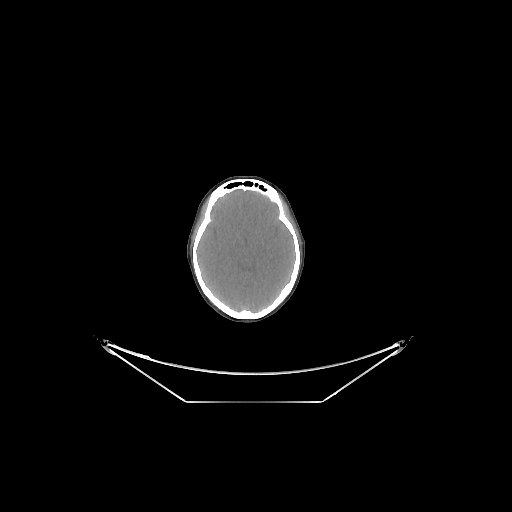

CT; Brain; Image size 512x512

brain: {"x1": 196, "y1": 189, "x2": 295, "y2": 313}